CT image
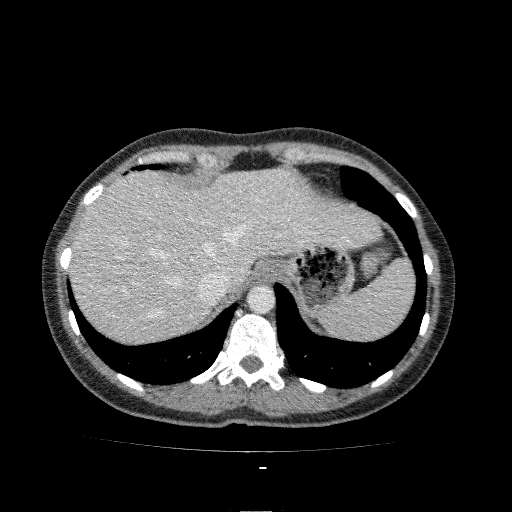

Liver: <bbox>70, 168, 381, 342</bbox>.